Image width 192 mm, Image size 320x320, Prostate
T2-weighted magnetic resonance.
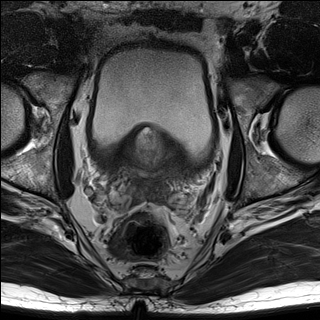
ADC magnetic resonance.
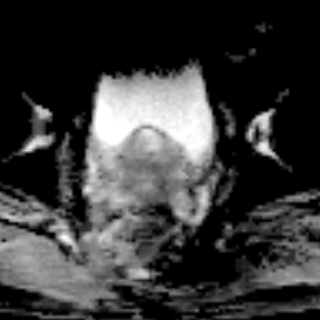
- prostate transition zone: [125,130,176,177]